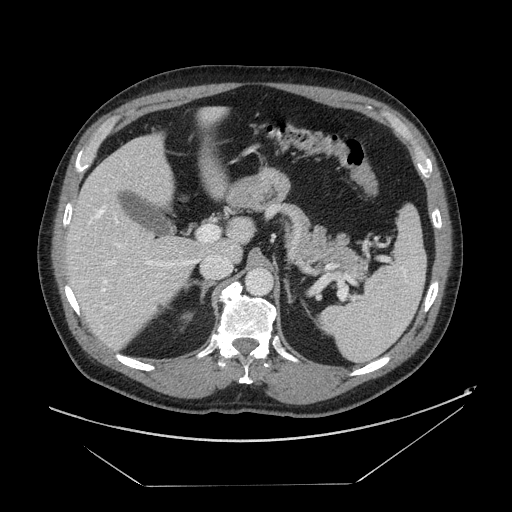
Abdomen, CT image

The pancreas is at 279, 206, 369, 280.